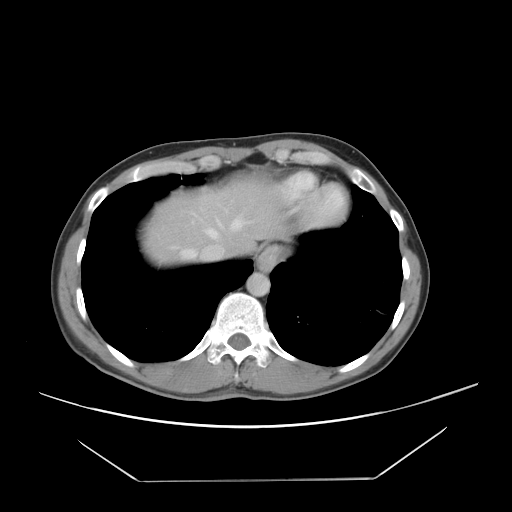
Liver. Computed tomography. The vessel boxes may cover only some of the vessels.
Hepatic vessel: <box>230,217,251,230</box>, <box>225,209,226,212</box>, <box>216,219,222,228</box>, <box>181,249,195,256</box>, <box>205,228,217,237</box>, <box>218,246,223,251</box>.